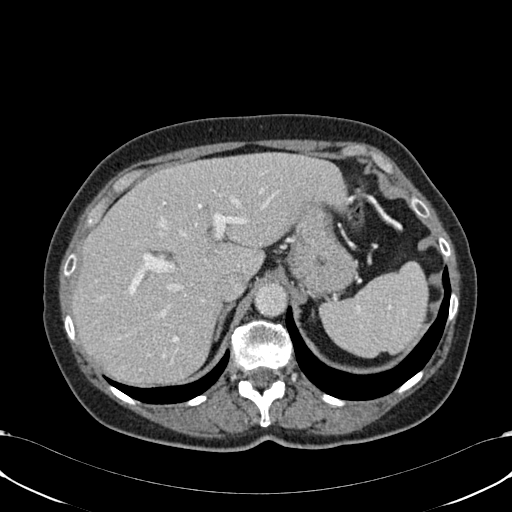
CT. The liver is located at 71 153 349 383.